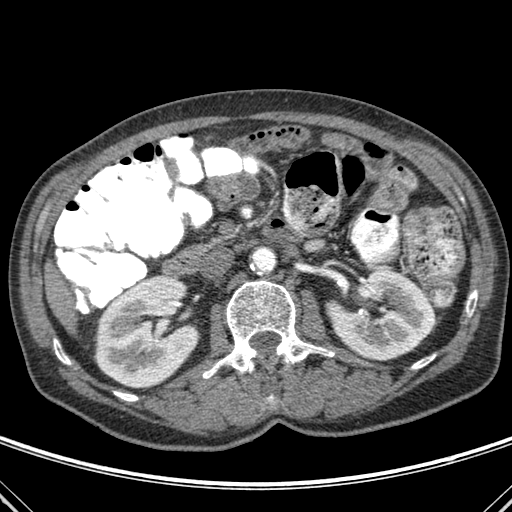
Computed tomography, 512x512 px, Abdomen
Kidney at {"x1": 97, "y1": 276, "x2": 197, "y2": 387}, {"x1": 329, "y1": 270, "x2": 434, "y2": 359}.
Liver at {"x1": 45, "y1": 262, "x2": 77, "y2": 333}.
Bone at {"x1": 53, "y1": 339, "x2": 70, "y2": 364}, {"x1": 242, "y1": 208, "x2": 251, "y2": 218}, {"x1": 203, "y1": 280, "x2": 334, "y2": 378}, {"x1": 335, "y1": 275, "x2": 347, "y2": 290}, {"x1": 466, "y1": 290, "x2": 477, "y2": 316}, {"x1": 114, "y1": 391, "x2": 137, "y2": 401}, {"x1": 411, "y1": 355, "x2": 434, "y2": 369}.